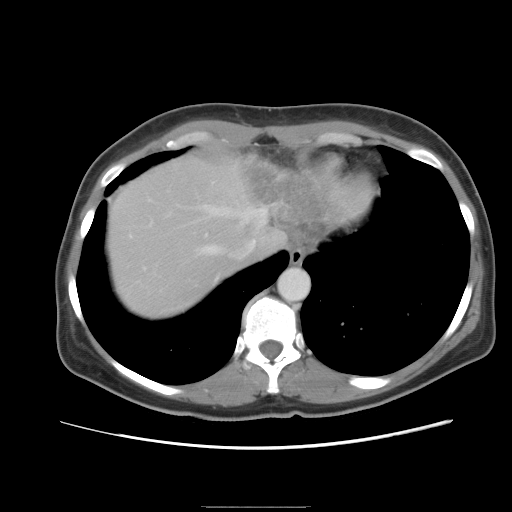
CT, Image size 512x512, Abdomen
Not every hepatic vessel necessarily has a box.
The liver tumor is located at 230 156 334 242. 3 hepatic vessel regions appear at 202 205 261 226, 129 235 130 236, 200 238 255 259.